Liver. CT slice. Slice 96 of 122.
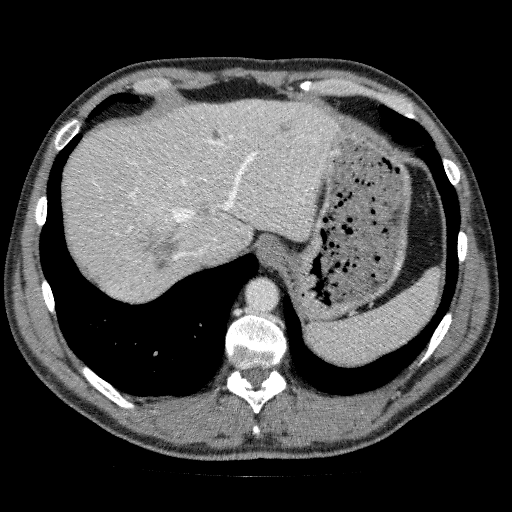

{"liver_lesion": ["(left=279, top=120, right=292, bottom=133)", "(left=93, top=273, right=102, bottom=284)", "(left=135, top=226, right=182, bottom=269)"], "liver": ["(left=64, top=99, right=333, bottom=303)"]}